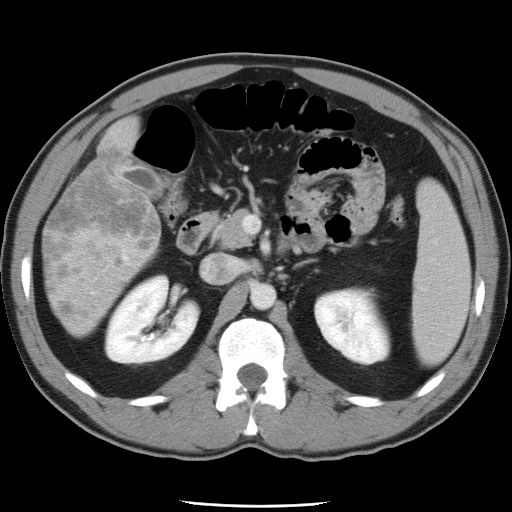

Liver | Computed tomography

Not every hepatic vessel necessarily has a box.
Findings:
- hepatic vessel: [123, 256, 126, 258]